CT slice. Abdomen. 512x512 px.

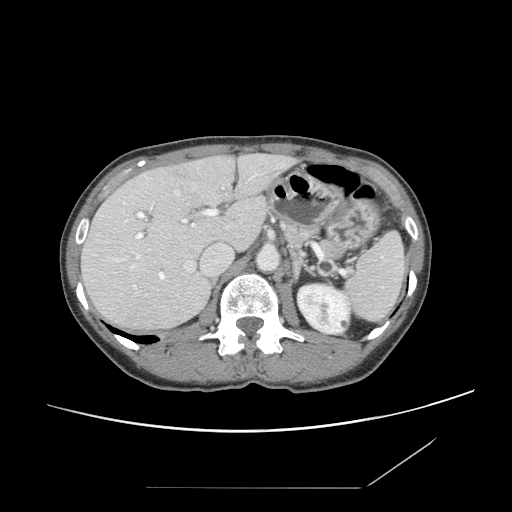
<segmentation>
  <pancreas>box=[282, 220, 346, 260]</pancreas>
</segmentation>